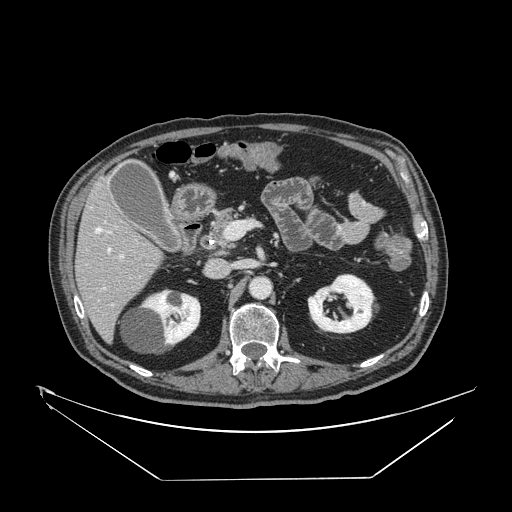 Computed tomography
The pancreas is located at l=201, t=206, r=242, b=251.